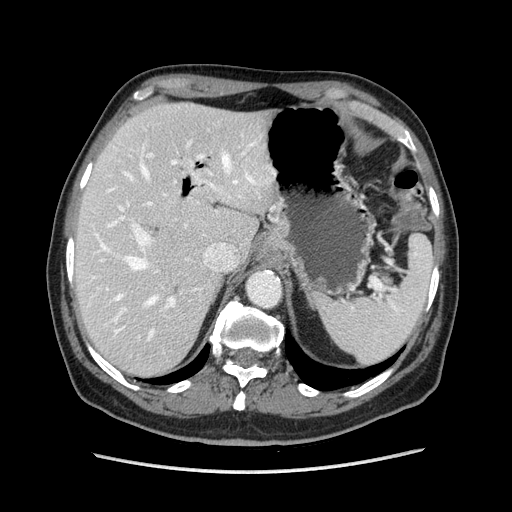

Abdomen; CT slice
The pancreas is located at left=382, top=275, right=390, bottom=284.